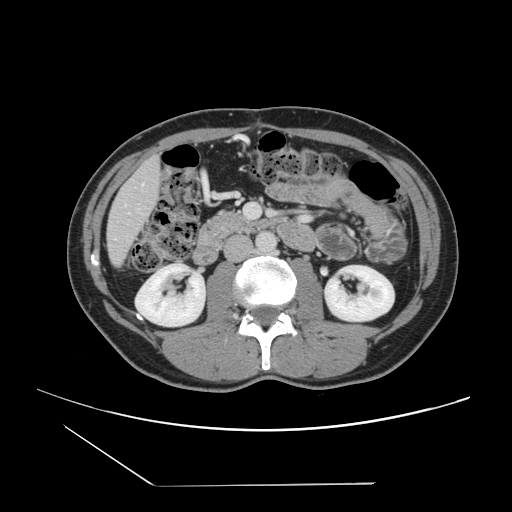

CT slice
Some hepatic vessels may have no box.
Hepatic vessel: <bbox>110, 237, 115, 239</bbox>.